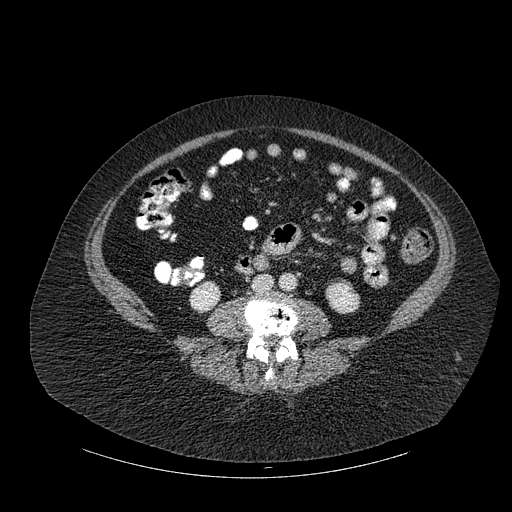

Computed tomography | Image size 512x512 | Abdomen
The bone is at 244 296 297 380. 2 kidney regions appear at 190 282 220 312, 326 283 358 313.